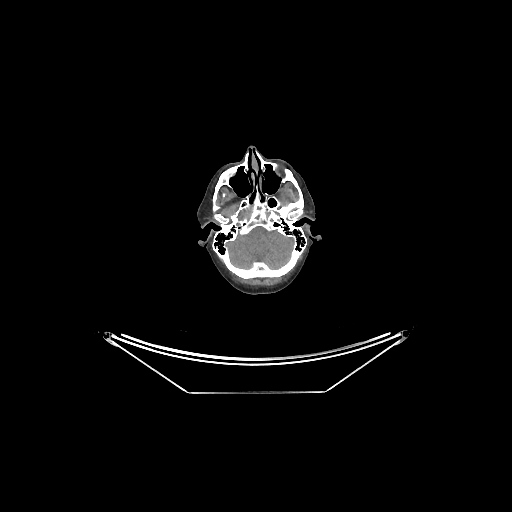 CT | Brain
{
  "brain": [
    "(224,226,295,269)"
  ]
}